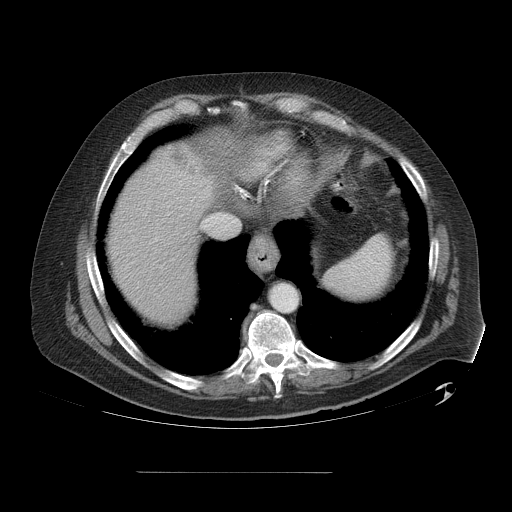

Abdomen; 512x512 px; CT image
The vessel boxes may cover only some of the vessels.
The liver tumor is located at 170 149 195 173. The hepatic vessel lies within 203 214 239 234.